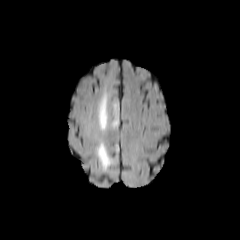
FLAIR MR image.
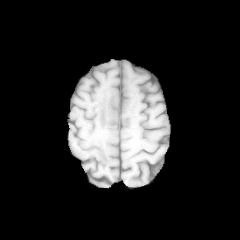
T1-weighted MRI.
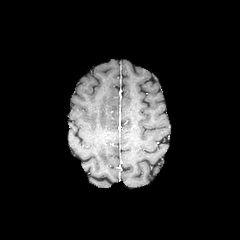
Same slice, post-contrast T1-weighted MRI.
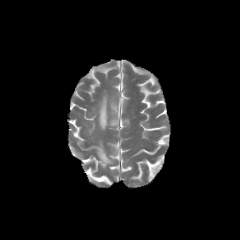
T2-weighted MR.
Brain
edema: 98 94 118 130, 97 141 113 169